FLAIR MRI.
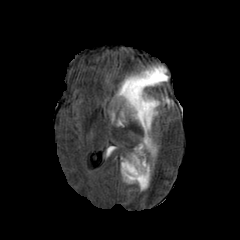
T1-weighted MR.
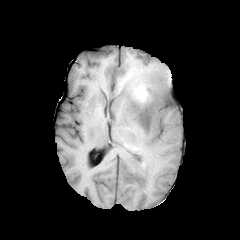
Post-contrast T1-weighted MRI.
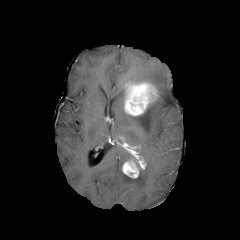
T2-weighted magnetic resonance.
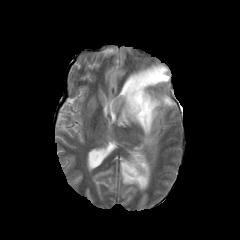
Segmented structures:
- edema: bbox(131, 94, 161, 156); bbox(115, 64, 168, 125); bbox(161, 95, 173, 106); bbox(121, 143, 150, 189)
- non-enhancing tumor core: bbox(134, 158, 143, 173); bbox(148, 87, 156, 100)
- enhancing tumor: bbox(123, 162, 138, 177); bbox(124, 81, 154, 115)